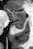
MR

The posterior hippocampus is located at x1=12, y1=22, x2=24, y2=28. The anterior hippocampus is located at x1=5, y1=9, x2=25, y2=21.